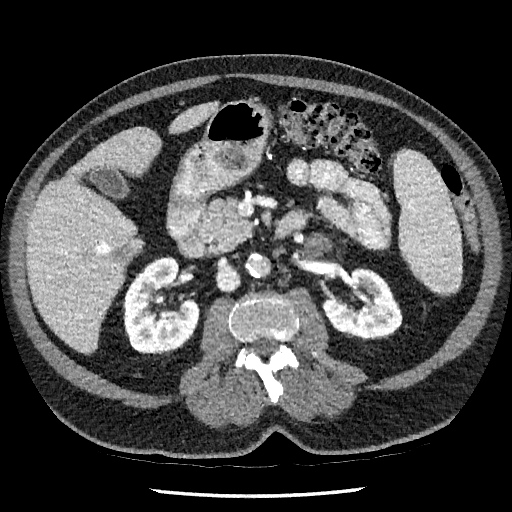

Liver. Computed tomography. <segmentation>
  <liver>26:127:161:353, 170:102:218:133</liver>
  <kidney>323:269:401:337, 125:258:198:352</kidney>
  <focal_liver_lesion>114:250:124:260</focal_liver_lesion>
</segmentation>